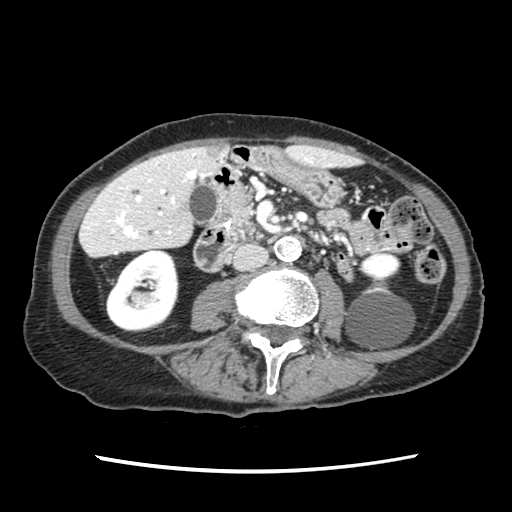 Abdomen. Image size 512x512. CT image.
The pancreas lies within left=221, top=187, right=260, bottom=241.